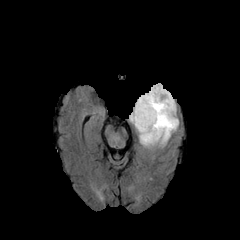
FLAIR magnetic resonance.
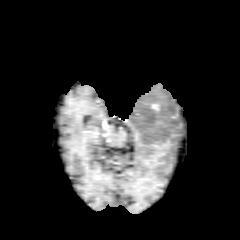
T1-weighted MR image.
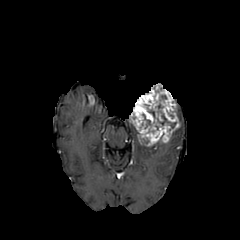
Post-contrast T1-weighted MR image.
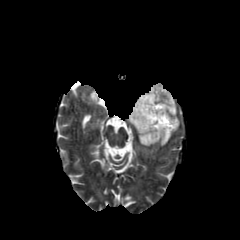
T2-weighted magnetic resonance of the same slice.
<segmentation>
  <edema><bbox>135, 128, 168, 150</bbox></edema>
  <non-enhancing_tumor_core><bbox>145, 95, 175, 127</bbox></non-enhancing_tumor_core>
  <enhancing_tumor><bbox>129, 85, 178, 145</bbox></enhancing_tumor>
</segmentation>